FLAIR MR image.
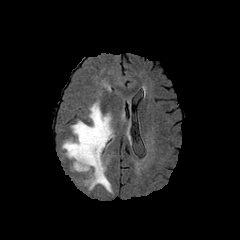
T1-weighted MR image.
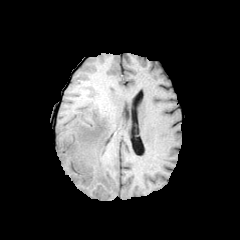
Post-contrast T1-weighted MR.
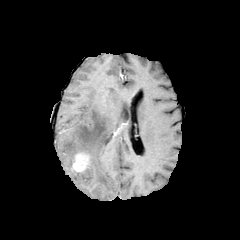
T2-weighted MR image.
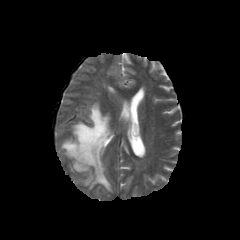
<segmentation>
  <enhancing_tumor>(70, 153, 90, 172)</enhancing_tumor>
  <edema>(61, 102, 113, 192)</edema>
</segmentation>